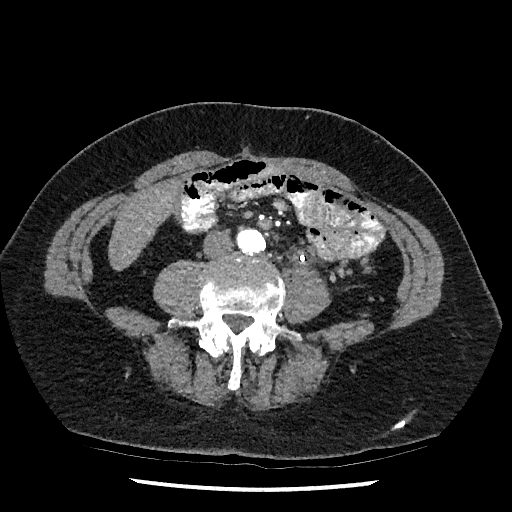
CT slice
- liver: rect(108, 181, 176, 270)